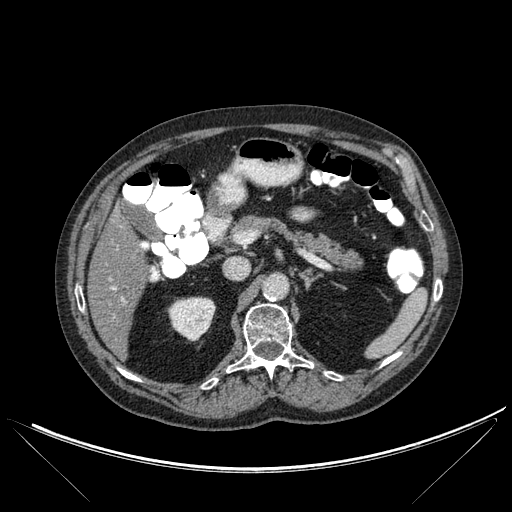
CT slice
Kidney = 169,297,214,340.
Liver = 88,207,147,361.
Bone = 324,371,342,380; 201,382,211,388; 75,289,84,311; 434,279,442,300; 118,368,140,381; 226,304,313,377; 381,351,401,366.